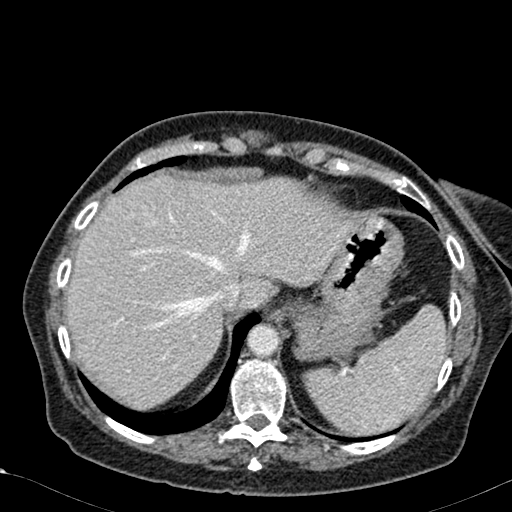 CT image
Liver at box=[68, 175, 352, 405].